Slice 57 of 97; CT scan slice; Image width 475 mm 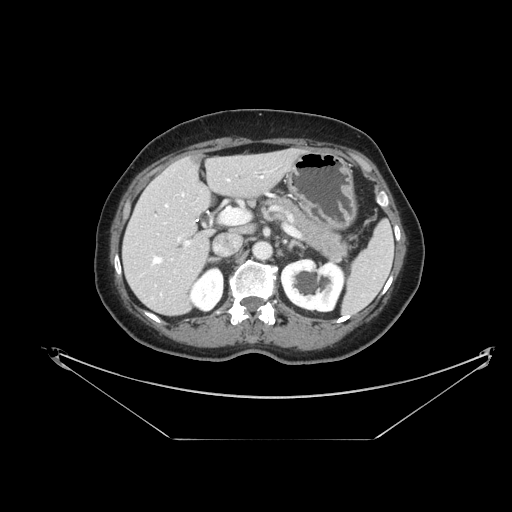 Pancreas = (264, 197, 349, 262).